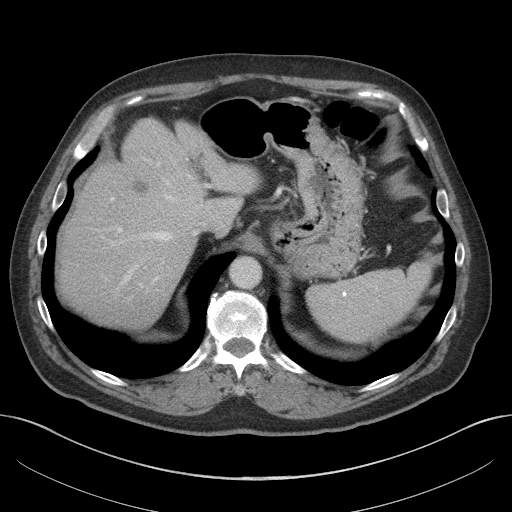 CT image | 512x512 px | Abdomen
<segmentation>
  <liver>box(56, 119, 262, 329)</liver>
  <hepatic_lesion>box(134, 182, 150, 195)</hepatic_lesion>
</segmentation>